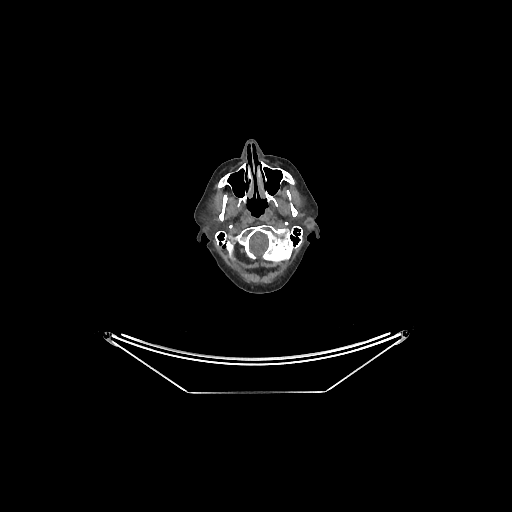

CT slice.

The brain lies within [x1=249, y1=231, x2=268, y2=255].